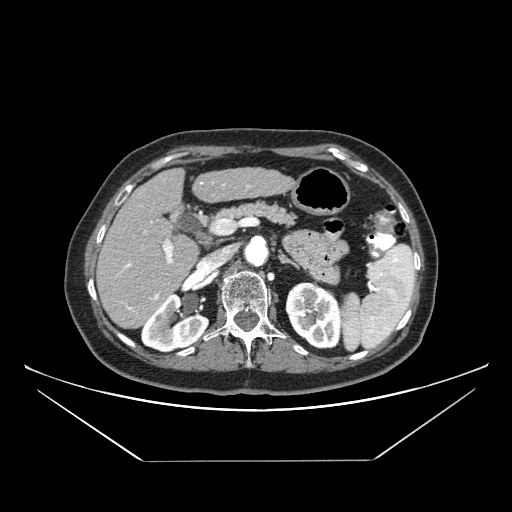
CT slice
Pancreas: <box>171,200,297,245</box>.